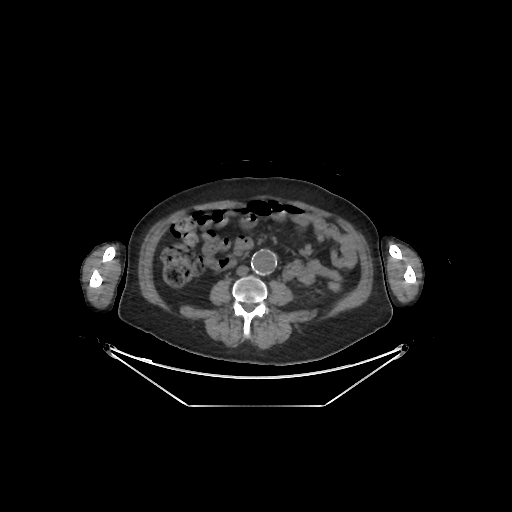 CT
Bone — [90, 270, 102, 287], [404, 264, 415, 283], [231, 276, 267, 335], [389, 245, 402, 259], [101, 247, 115, 266].